Thorax | Computed tomography | Image width 440 mm | Slice 105 of 264
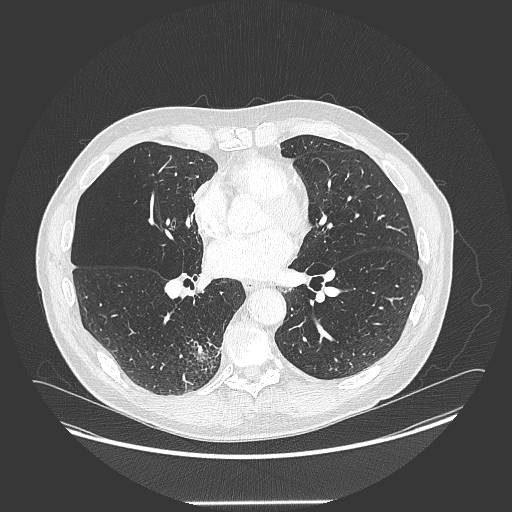

Lung tumor: 196 351 205 361.